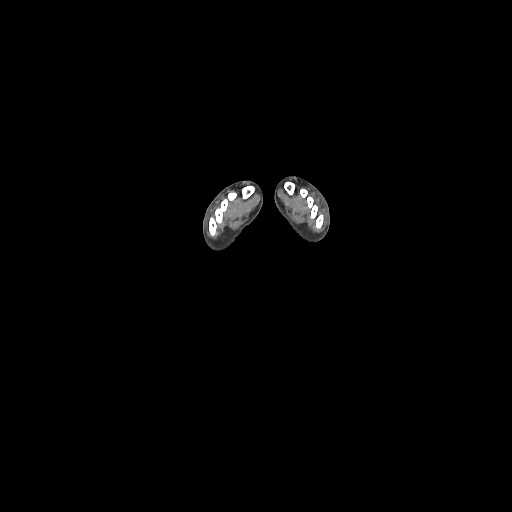

512x512; CT slice
Bone — rect(209, 192, 236, 235); rect(316, 214, 323, 228); rect(242, 186, 254, 198); rect(300, 189, 317, 218); rect(284, 182, 294, 194).